Field of view 200 mm wide, 3.60 mm slice spacing. Pelvis.
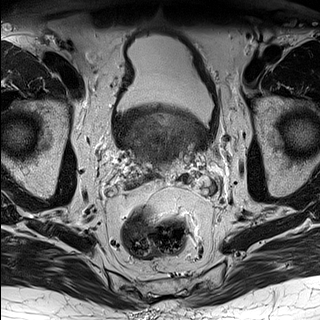
T2-weighted magnetic resonance.
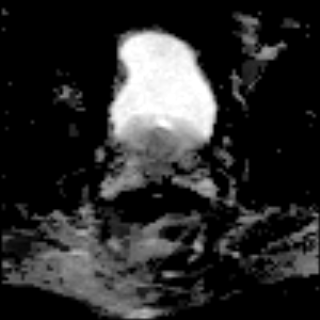
Same slice, ADC magnetic resonance.
Prostate transition zone = [118, 108, 201, 167].